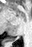

Hippocampus; MR image

Posterior hippocampus — (x1=6, y1=38, x2=16, y2=41), (x1=17, y1=36, x2=19, y2=37).